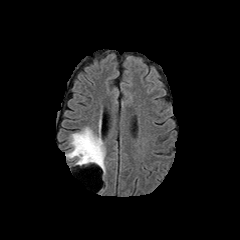
FLAIR magnetic resonance.
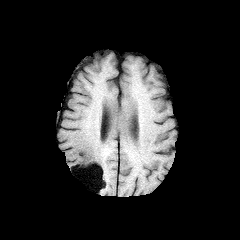
T1-weighted MR image.
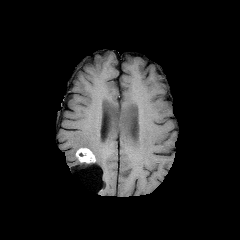
Post-contrast T1-weighted MR of the same slice.
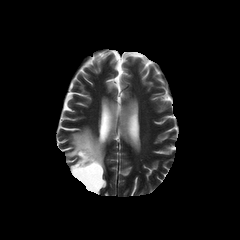
T2-weighted MRI of the same slice.
Brain
The enhancing tumor lies within x1=76, y1=148, x2=96, y2=163. The non-enhancing tumor core is located at x1=77, y1=149, x2=103, y2=168. The edema is located at x1=65, y1=126, x2=107, y2=179.